CT
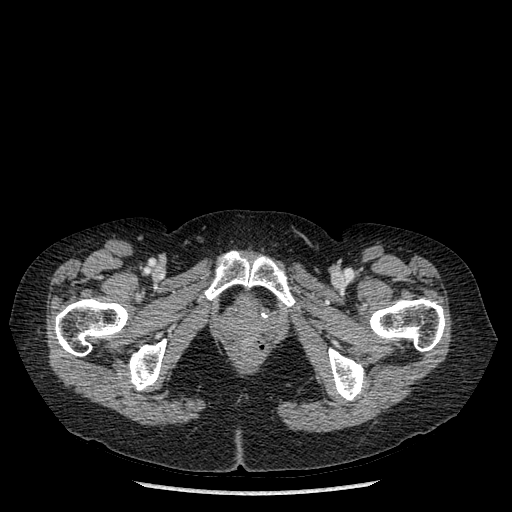
Segmented structures:
* bone: l=328, t=348, r=365, b=401; l=204, t=251, r=295, b=307; l=128, t=339, r=166, b=390; l=369, t=298, r=445, b=351; l=54, t=298, r=128, b=356